240x240
FLAIR magnetic resonance.
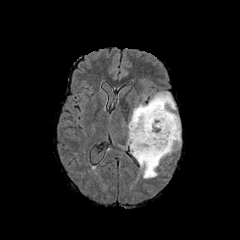
T1-weighted MR.
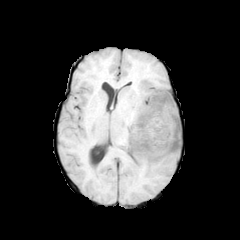
Post-contrast T1-weighted MR image.
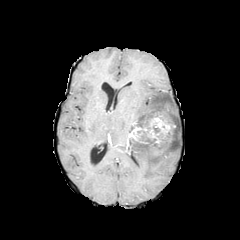
T2-weighted magnetic resonance.
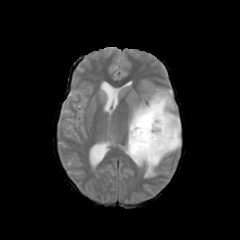
Annotated regions:
- edema: 128:90:180:178
- enhancing tumor: 128:115:171:146
- non-enhancing tumor core: 129:104:177:155